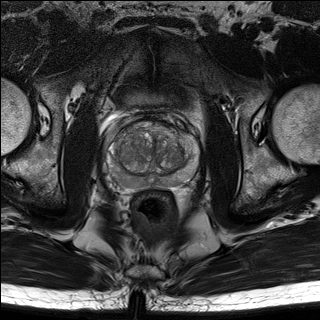
T2-weighted magnetic resonance.
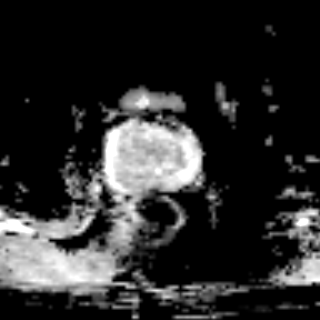
ADC MR image of the same slice.
Pelvis
{"prostate_peripheral_zone": ["bbox=[109, 132, 197, 190]"], "prostate_transition_zone": ["bbox=[112, 121, 186, 176]"]}